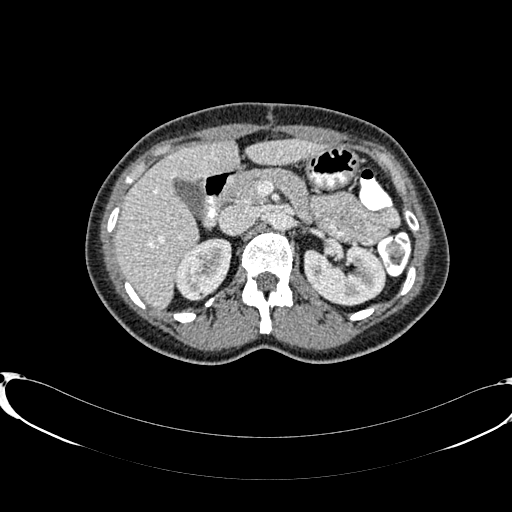
Liver; CT
Segmented structures:
* kidney: {"x1": 177, "y1": 241, "x2": 230, "y2": 299}, {"x1": 305, "y1": 246, "x2": 384, "y2": 303}
* liver: {"x1": 114, "y1": 142, "x2": 237, "y2": 307}, {"x1": 247, "y1": 140, "x2": 324, "y2": 164}